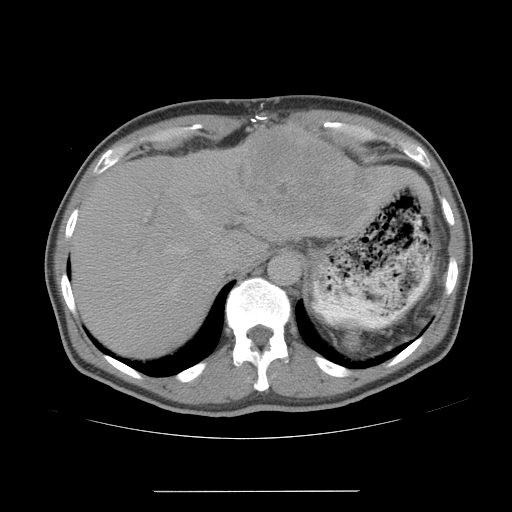

CT slice | Abdomen
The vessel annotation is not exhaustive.
{"hepatic_vessel": ["<box>235,245,237,248</box>", "<box>195,215,199,219</box>", "<box>176,278,178,280</box>", "<box>144,210,150,221</box>", "<box>225,219,227,221</box>", "<box>245,217,251,222</box>", "<box>175,247,188,254</box>", "<box>185,206,189,209</box>", "<box>193,210,197,213</box>", "<box>169,285,176,294</box>", "<box>369,199,371,205</box>", "<box>164,249,167,252</box>"], "liver_tumor": ["<box>233,127,368,231</box>"]}